FLAIR MR image.
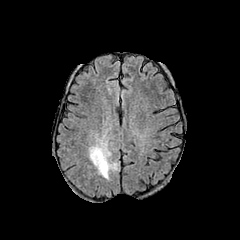
T1-weighted MR.
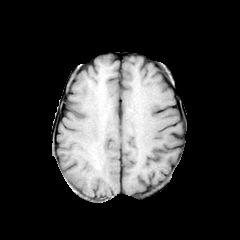
Post-contrast T1-weighted MRI.
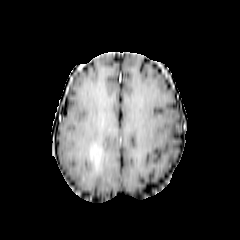
T2-weighted MRI.
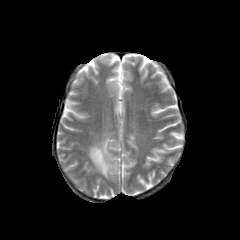
Head. 240x240 px.
The edema appears at 88:129:119:180. The non-enhancing tumor core lies within 92:150:105:168. The enhancing tumor is bounded by 90:144:102:160.